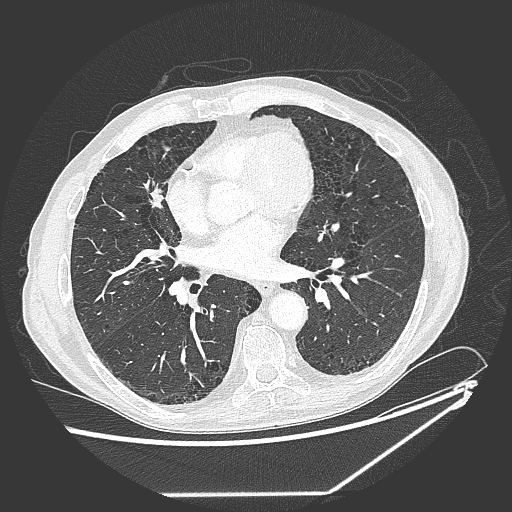

CT scan slice

Findings:
- lung tumor: box=[147, 179, 168, 208]